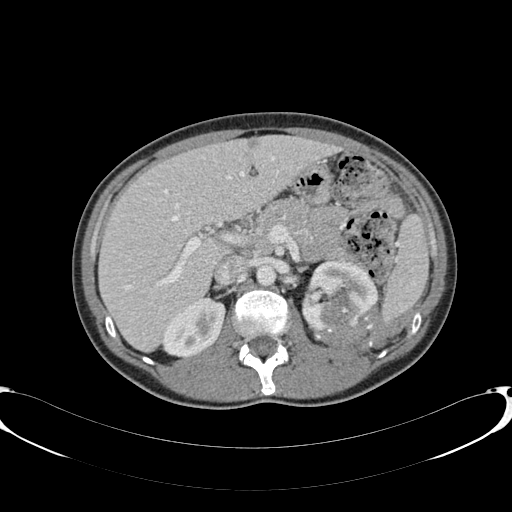
CT; Image size 512x512; Abdomen
The hepatic lesion is at [248, 139, 257, 147]. The liver appears at [99, 136, 340, 350]. 2 kidney regions are bounded by [163, 299, 224, 356], [303, 261, 377, 344].